T2-weighted MR.
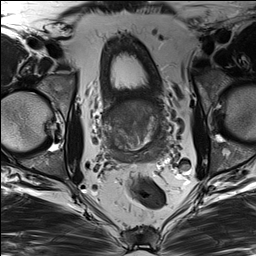
ADC MR.
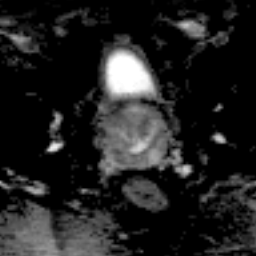
256x256 px.
prostate_transition_zone:
  - (106,101,158,150)